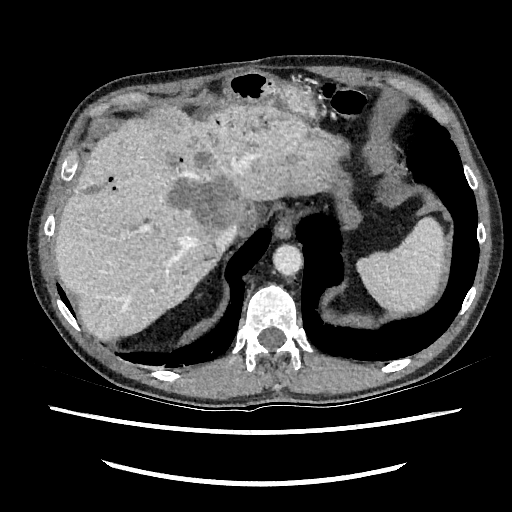
Liver | CT
Focal liver lesion at 166 153 183 164, 166 177 255 235, 84 186 97 194, 194 152 211 169.
Liver at 55 102 340 339.